FLAIR MR.
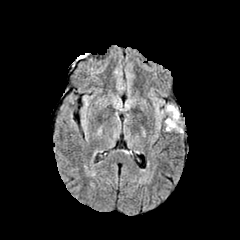
T1-weighted MR.
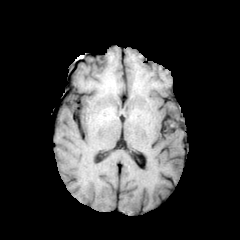
Post-contrast T1-weighted MRI.
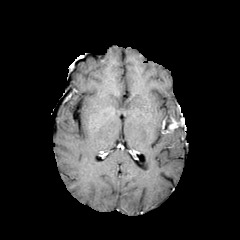
T2-weighted magnetic resonance.
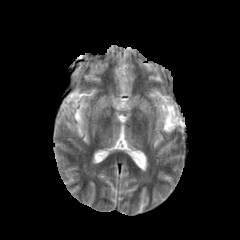
Brain, 240x240
The enhancing tumor is bounded by <bbox>168, 116, 183, 129</bbox>. 2 edema regions are located at <bbox>171, 126, 183, 132</bbox>, <bbox>153, 100, 182, 127</bbox>. The non-enhancing tumor core is located at <bbox>164, 108, 175, 131</bbox>.